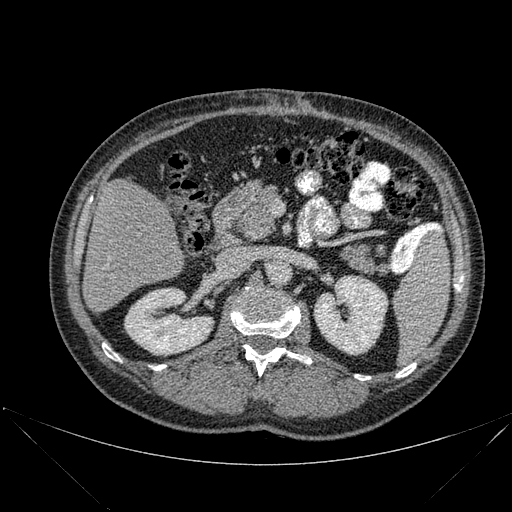
Computed tomography.

7 bone regions appear at [454, 276, 462, 290], [152, 365, 165, 370], [243, 344, 311, 376], [396, 363, 416, 377], [102, 343, 121, 361], [231, 287, 300, 338], [355, 374, 370, 380]. The liver is located at [83, 179, 184, 311]. 2 kidney regions appear at [125, 288, 213, 354], [314, 276, 387, 354].